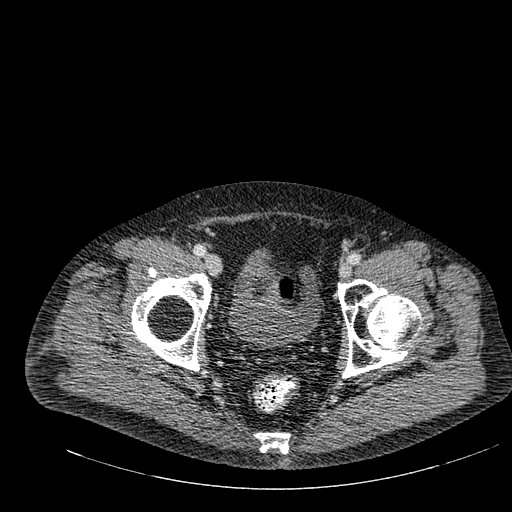

CT image

<segmentation>
  <urinary_bladder>(left=228, top=248, right=320, bottom=348)</urinary_bladder>
</segmentation>